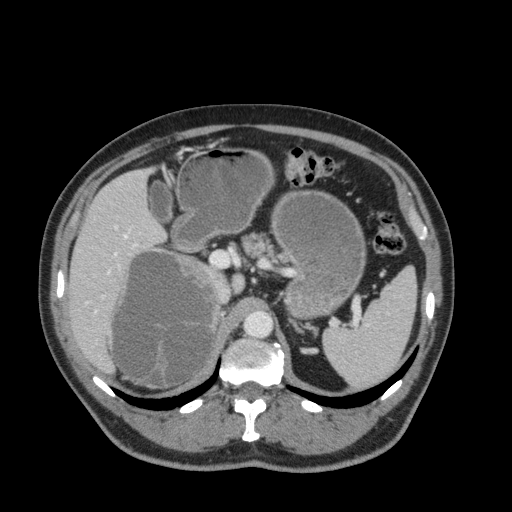 Abdomen, CT image
2 liver regions are bounded by region(70, 171, 165, 372); region(232, 274, 243, 293).